Thorax | Computed tomography

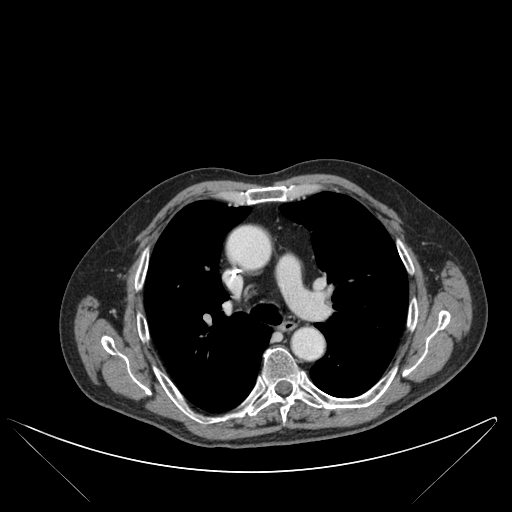
lung: box(280, 192, 408, 397); box(145, 201, 281, 412) | bone: box(403, 310, 450, 375); box(154, 367, 199, 420); box(240, 186, 290, 203); box(101, 336, 150, 394); box(137, 314, 148, 340); box(397, 241, 412, 271); box(135, 251, 148, 289); box(407, 299, 417, 329); box(208, 348, 396, 422)